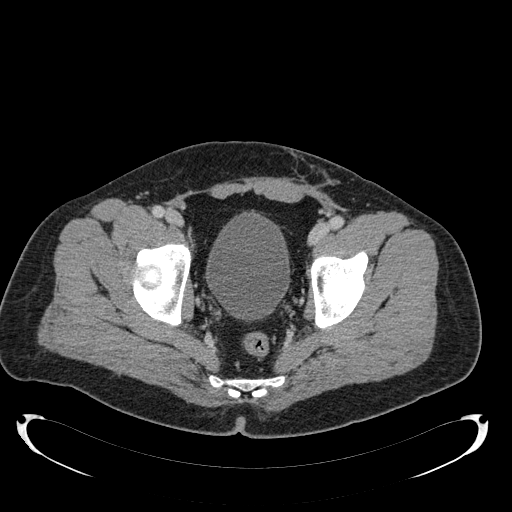

CT scan slice | Pelvis | Image size 512x512
urinary_bladder:
  - x1=205, y1=214, x2=289, y2=320